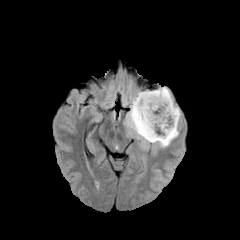
FLAIR MRI.
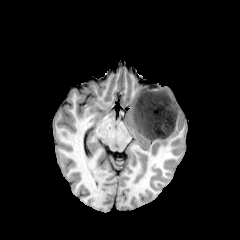
Same slice, T1-weighted MRI.
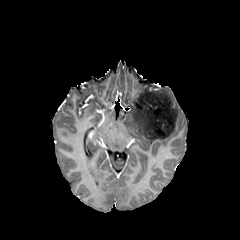
Same slice, post-contrast T1-weighted MR.
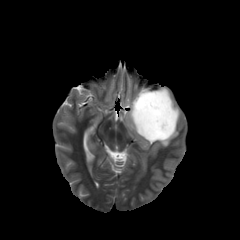
T2-weighted magnetic resonance of the same slice.
240x240 px
Findings:
* edema: <box>122,86,181,151</box>
* non-enhancing tumor core: <box>132,88,177,140</box>